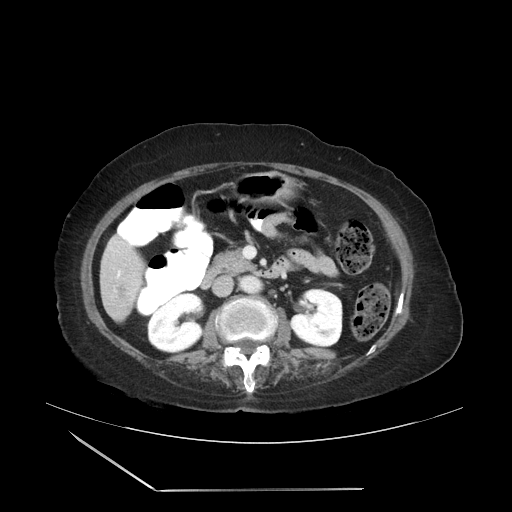 CT scan slice | Liver

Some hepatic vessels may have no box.
• liver tumor: <bbox>117, 284, 138, 303</bbox>
• hepatic vessel: <bbox>123, 235, 125, 238</bbox>, <bbox>120, 242, 124, 243</bbox>, <bbox>108, 240, 120, 254</bbox>, <bbox>117, 270, 121, 277</bbox>, <bbox>113, 287, 115, 291</bbox>, <bbox>131, 279, 140, 284</bbox>, <bbox>133, 274, 135, 275</bbox>